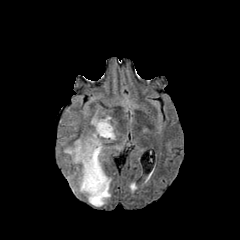
FLAIR MRI.
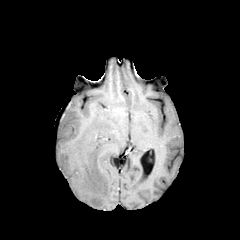
T1-weighted MR.
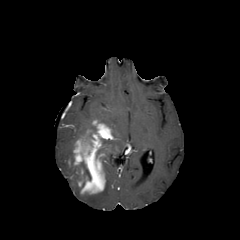
Post-contrast T1-weighted MR.
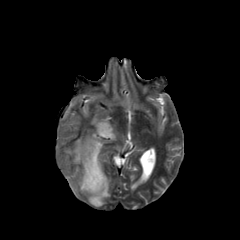
Same slice, T2-weighted MR image.
Brain, 240x240 px
<segmentation>
  <edema>box=[63, 141, 75, 164]; box=[90, 109, 115, 137]; box=[66, 172, 80, 196]; box=[84, 173, 111, 206]</edema>
  <non-enhancing_tumor_core>box=[76, 161, 91, 189]</non-enhancing_tumor_core>
  <enhancing_tumor>box=[73, 119, 116, 193]</enhancing_tumor>
</segmentation>